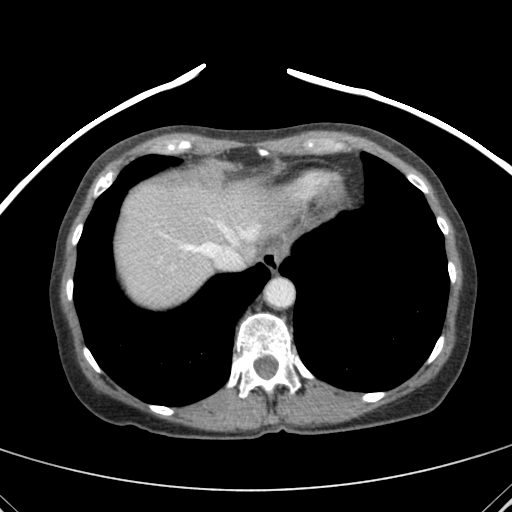

Abdomen, CT slice
liver:
  - (x1=117, y1=170, x2=272, y2=306)